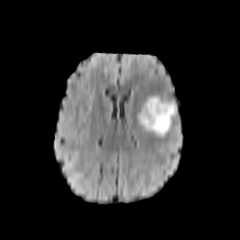
FLAIR magnetic resonance.
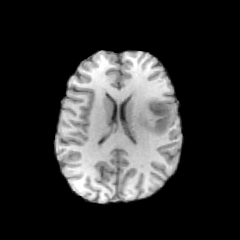
T1-weighted MRI of the same slice.
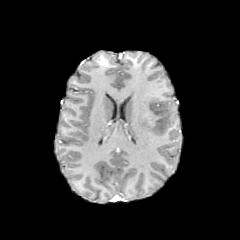
Post-contrast T1-weighted magnetic resonance.
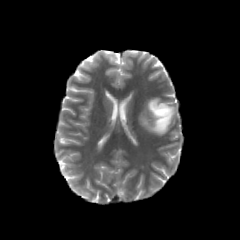
T2-weighted MRI of the same slice.
Brain
The edema is bounded by 138,96,169,135. The non-enhancing tumor core appears at 149,98,175,133.